Abdomen; CT slice 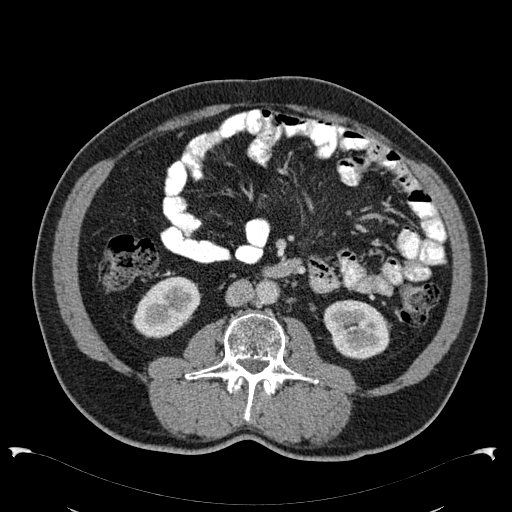
kidney: region(133, 277, 199, 337); region(324, 300, 389, 359)